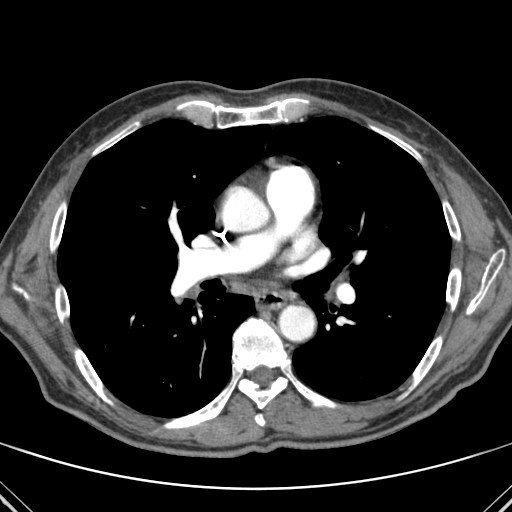

CT scan slice | Image size 512x512 | Chest

The lung lies within bbox=[57, 116, 450, 417]. 14 bone regions are located at bbox=[164, 318, 336, 428]; bbox=[255, 414, 264, 425]; bbox=[55, 288, 69, 322]; bbox=[13, 285, 29, 299]; bbox=[409, 336, 442, 389]; bbox=[171, 279, 186, 296]; bbox=[446, 268, 461, 310]; bbox=[50, 202, 66, 251]; bbox=[371, 126, 420, 158]; bbox=[443, 201, 460, 240]; bbox=[466, 254, 502, 314]; bbox=[180, 98, 305, 128]; bbox=[93, 127, 133, 154]; bbox=[74, 349, 111, 404].